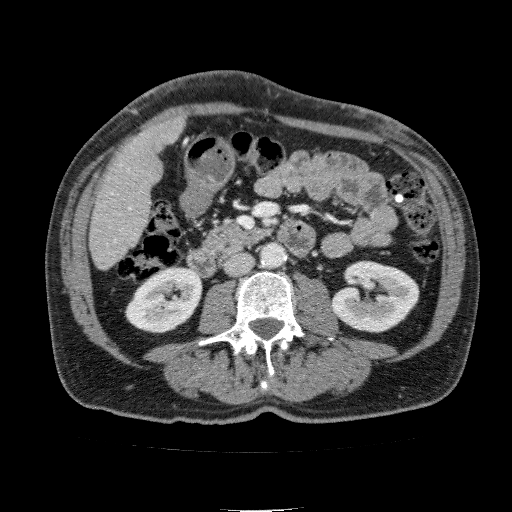

Computed tomography. 512x512. The liver is at 90:112:190:269. 2 kidney regions appear at 332:262:417:331, 126:268:201:331.